FLAIR magnetic resonance.
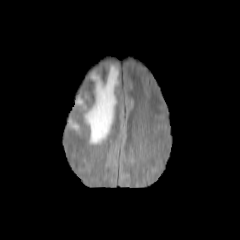
T1-weighted MR image.
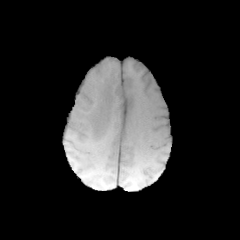
Post-contrast T1-weighted magnetic resonance.
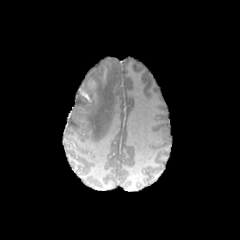
T2-weighted MR.
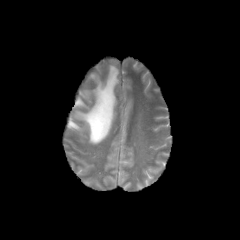
Head
2 edema regions are bounded by <box>67,118,79,129</box>, <box>72,64,118,144</box>. The non-enhancing tumor core lies within <box>78,88,93,105</box>.